MR | Slice index 77 | 320x320 px | Image width 400 mm 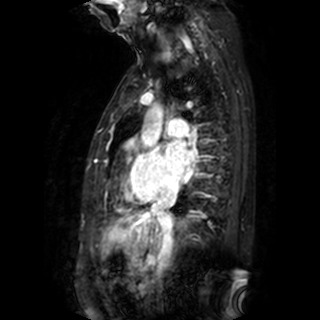

Left atrium: bounding box 164 140 194 175.